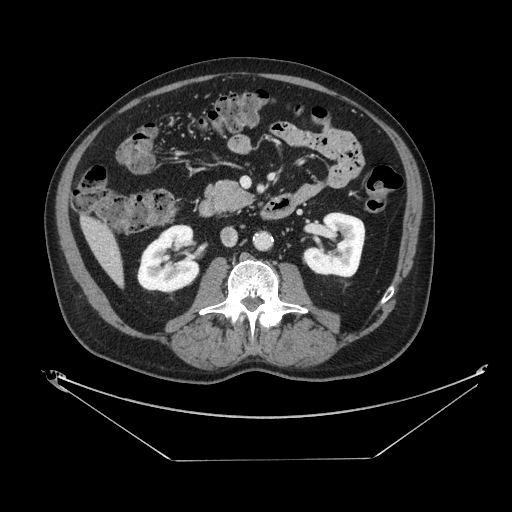
Image size 512x512. CT.
{"pancreas": ["bbox(207, 180, 255, 211)"]}